Cardiac, Magnetic resonance, Image size 320x320 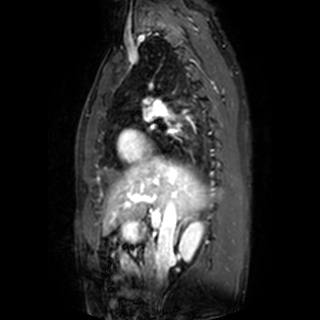
Segmented structures:
- left atrium: 145, 112, 151, 121